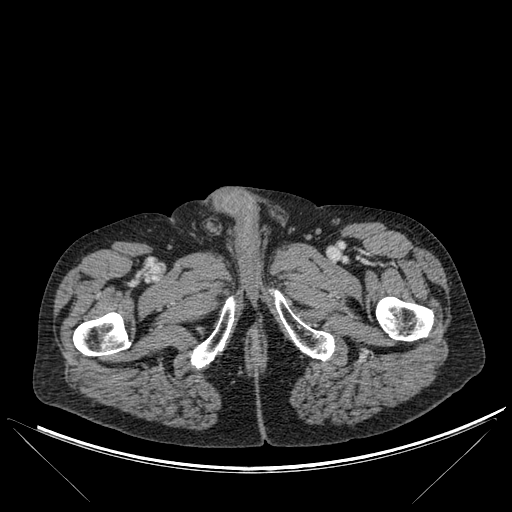

512x512 | CT scan slice
4 bone regions appear at left=191, top=297, right=234, bottom=368; left=73, top=312, right=130, bottom=355; left=376, top=297, right=433, bottom=341; left=273, top=290, right=334, bottom=361.